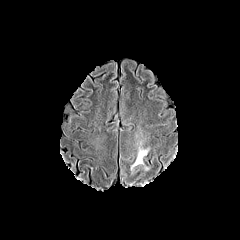
FLAIR MR image.
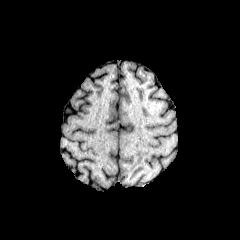
T1-weighted MRI.
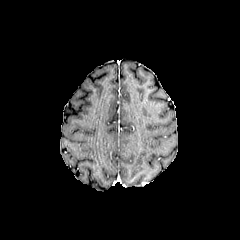
Post-contrast T1-weighted MR image.
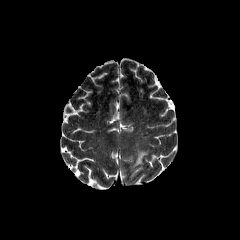
T2-weighted MR of the same slice.
• edema: 131, 148, 148, 169